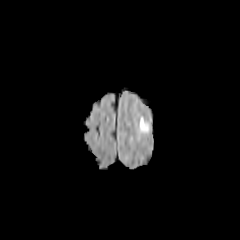
FLAIR magnetic resonance.
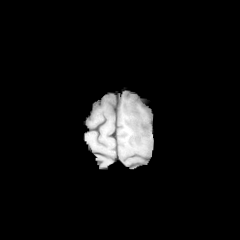
T1-weighted MRI.
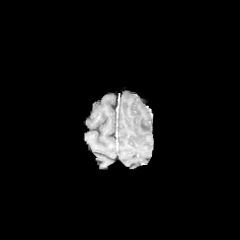
Same slice, post-contrast T1-weighted magnetic resonance.
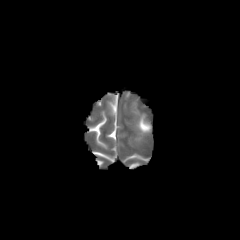
T2-weighted MRI.
Head
The edema appears at rect(139, 116, 151, 131).